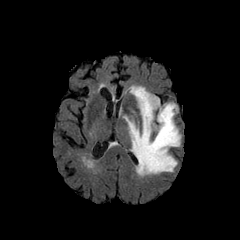
FLAIR MR image.
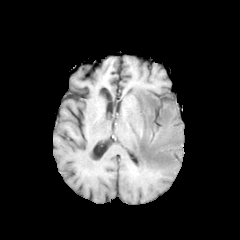
T1-weighted MR.
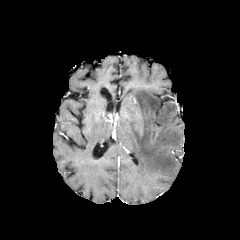
Post-contrast T1-weighted MRI.
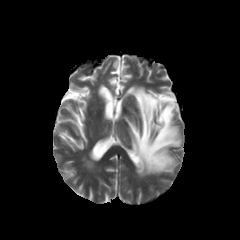
T2-weighted MR.
Brain
Edema at box=[123, 85, 181, 176].